Field of view 382x382 mm | CT | Liver

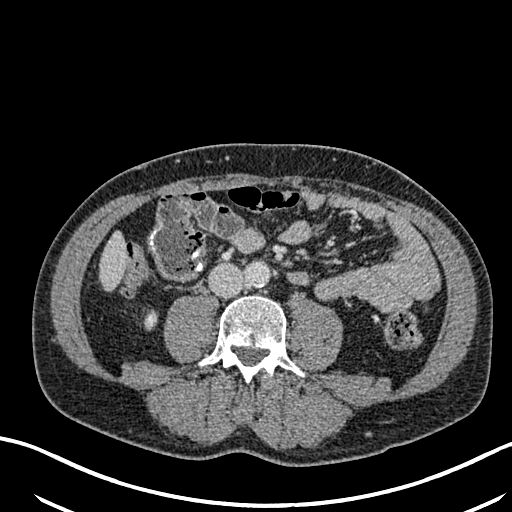 Kidney: bounding box 147:315:155:325.
Liver: bounding box 100:233:124:288.